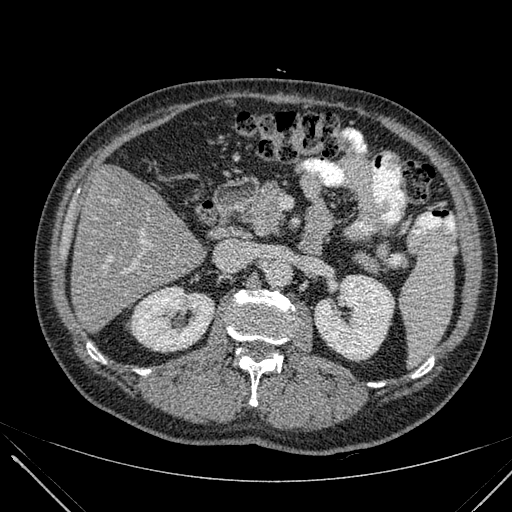 CT image
The liver is located at region(71, 165, 205, 332). 2 kidney regions appear at region(132, 287, 213, 351); region(315, 275, 393, 359).